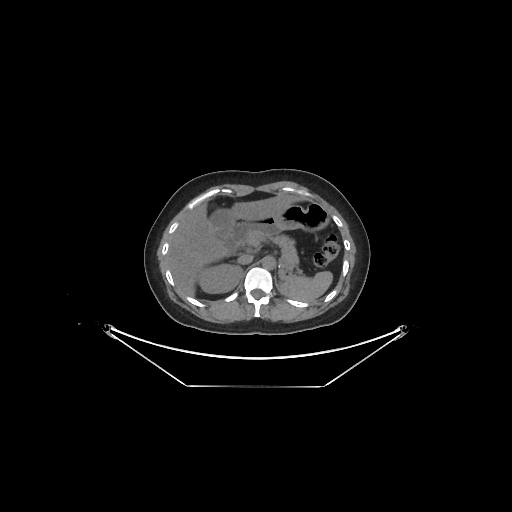
CT scan slice | Liver
{
  "liver": [
    "left=161, top=203, right=231, bottom=289",
    "left=228, top=194, right=303, bottom=229"
  ],
  "kidney": [
    "left=198, top=265, right=242, bottom=293"
  ]
}